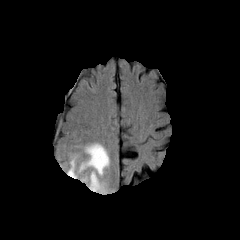
FLAIR MRI.
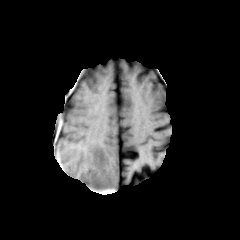
T1-weighted MR.
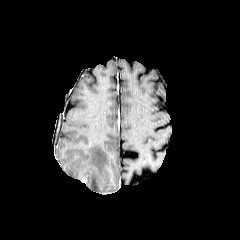
Post-contrast T1-weighted MR of the same slice.
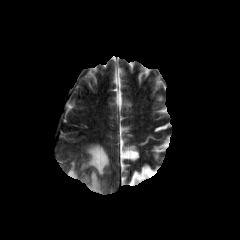
T2-weighted MR image.
Head; Image size 240x240
{
  "edema": [
    "[x1=68, y1=144, x2=109, y2=190]"
  ]
}